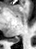

Magnetic resonance; Medial temporal lobe

posterior hippocampus: l=10, t=38, r=19, b=42